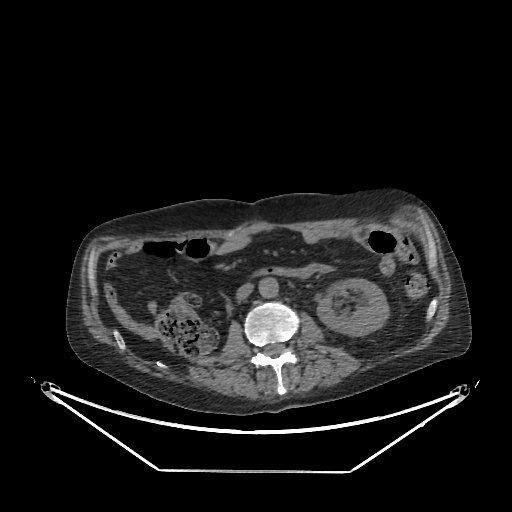

Abdomen | CT scan slice
Segmented structures:
• liver: left=138, top=327, right=156, bottom=338; left=112, top=309, right=129, bottom=325
• kidney: left=315, top=278, right=388, bottom=336